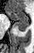
Medial temporal lobe | MRI slice | Image size 34x53
{
  "posterior_hippocampus": [
    "x1=16 y1=24 x2=28 y2=31"
  ],
  "anterior_hippocampus": [
    "x1=7 y1=11 x2=28 y2=23"
  ]
}